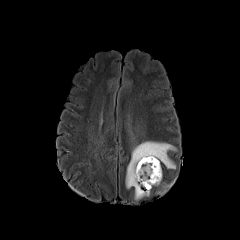
FLAIR MR.
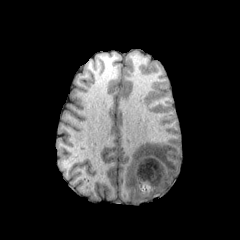
Same slice, T1-weighted MR image.
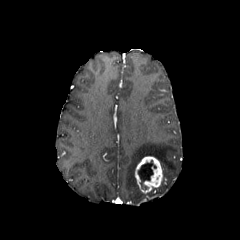
Same slice, post-contrast T1-weighted magnetic resonance.
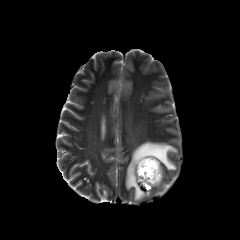
T2-weighted MR image.
Head
• edema: l=125, t=142, r=176, b=200
• enhancing tumor: l=134, t=155, r=163, b=193
• non-enhancing tumor core: l=138, t=160, r=153, b=185